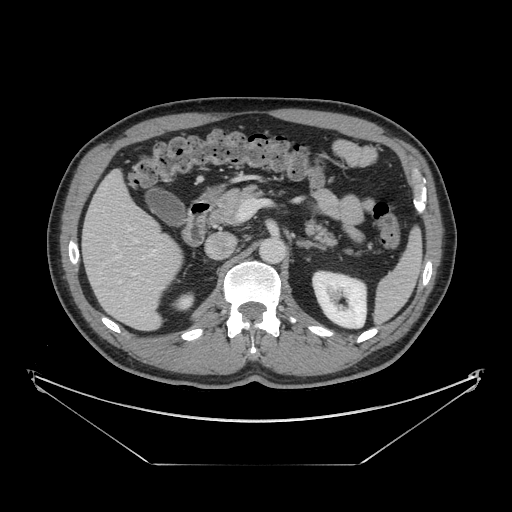
Computed tomography | Image size 512x512

{"pancreas": ["x1=307, y1=216, x2=337, y2=247", "x1=210, y1=186, x2=262, y2=225"]}